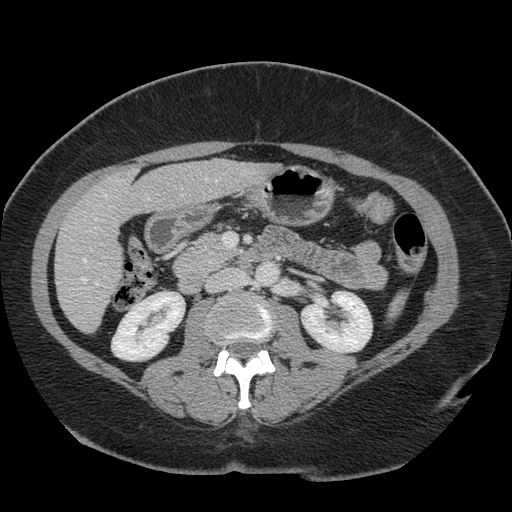

512x512 | CT slice | Liver

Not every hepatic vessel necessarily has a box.
hepatic_vessel:
  - bbox(95, 219, 97, 221)
  - bbox(96, 283, 98, 285)
  - bbox(82, 278, 86, 282)
  - bbox(83, 259, 86, 262)
  - bbox(148, 198, 149, 200)
  - bbox(205, 179, 207, 180)